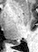

MRI
<segmentation>
  <posterior_hippocampus>[10,41,19,44]</posterior_hippocampus>
</segmentation>